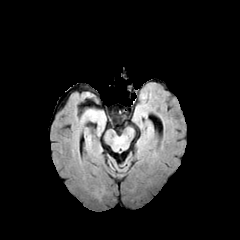
FLAIR magnetic resonance.
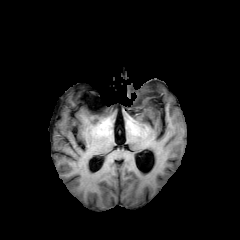
T1-weighted MRI.
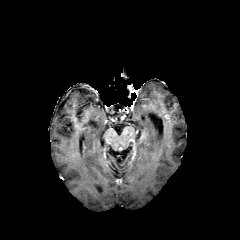
Post-contrast T1-weighted MR image of the same slice.
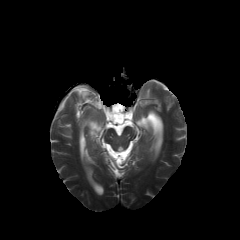
T2-weighted MR image of the same slice.
{"edema": ["box=[134, 108, 154, 149]"]}